FLAIR MR.
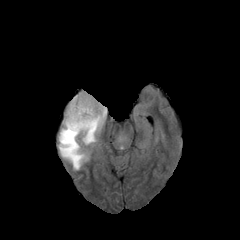
T1-weighted MR image.
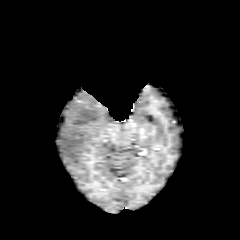
Post-contrast T1-weighted MRI.
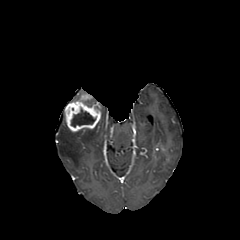
T2-weighted MR.
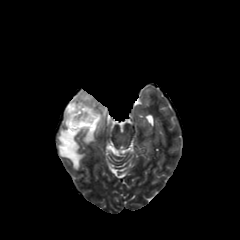
<segmentation>
  <edema>l=57, t=105, r=107, b=169</edema>
  <enhancing_tumor>l=63, t=90, r=101, b=132</enhancing_tumor>
  <non-enhancing_tumor_core>l=71, t=109, r=95, b=127</non-enhancing_tumor_core>
</segmentation>